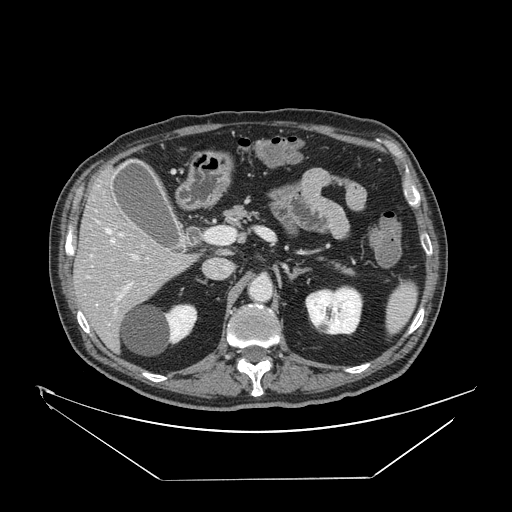
CT slice
Pancreas at (221,204,270,230), (309,250,359,279).